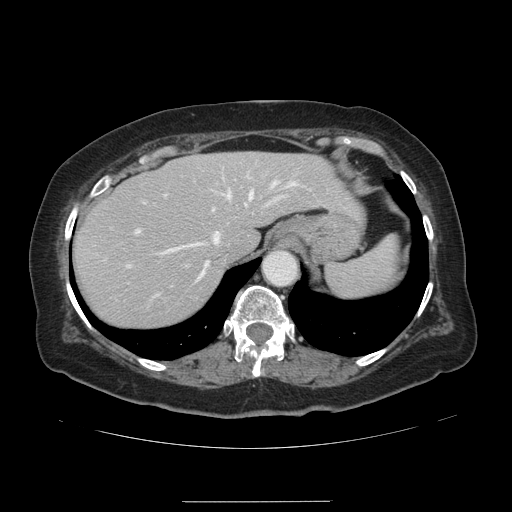

CT scan slice | Liver
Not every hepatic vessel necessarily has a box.
Principal 15 of 16 hepatic vessel regions: box=[188, 242, 201, 245]; box=[268, 196, 280, 202]; box=[287, 181, 295, 184]; box=[154, 293, 158, 295]; box=[135, 229, 139, 232]; box=[158, 246, 181, 252]; box=[127, 264, 130, 266]; box=[249, 191, 251, 197]; box=[212, 232, 218, 242]; box=[211, 207, 213, 209]; box=[244, 202, 247, 204]; box=[220, 191, 230, 197]; box=[164, 194, 166, 195]; box=[271, 181, 275, 186]; box=[246, 173, 249, 177].